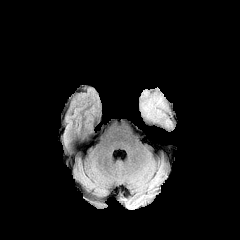
FLAIR magnetic resonance.
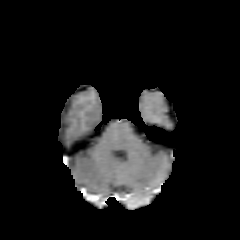
T1-weighted MRI of the same slice.
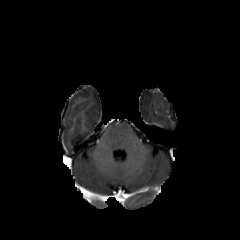
Post-contrast T1-weighted MR.
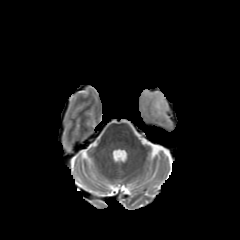
T2-weighted MRI.
Brain
The edema lies within (144, 94, 167, 118).